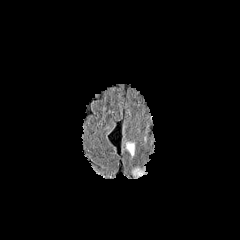
FLAIR MR.
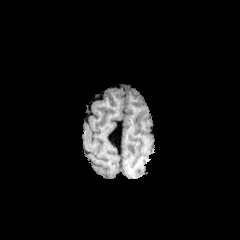
T1-weighted MR.
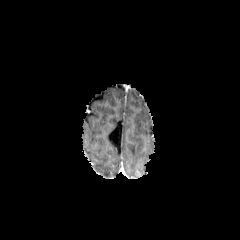
Post-contrast T1-weighted MR of the same slice.
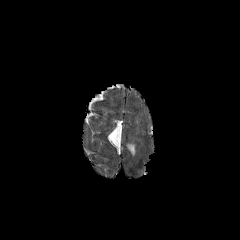
Same slice, T2-weighted MR image.
Head.
* edema: {"x1": 126, "y1": 143, "x2": 135, "y2": 156}, {"x1": 132, "y1": 168, "x2": 147, "y2": 176}